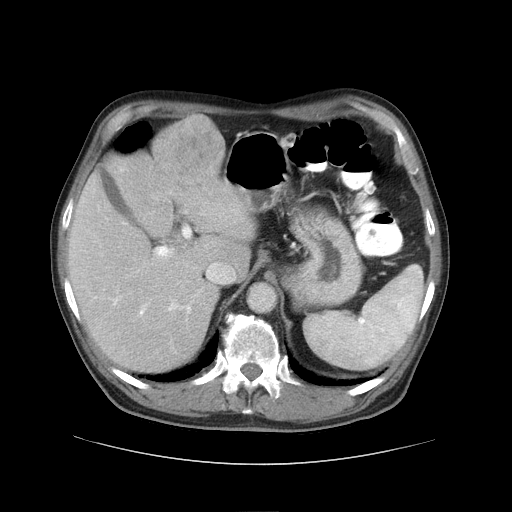
CT scan slice, 512x512 px

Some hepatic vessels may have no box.
6 hepatic vessel regions are bounded by x1=175, y1=303, x2=185, y2=308; x1=184, y1=210, x2=186, y2=212; x1=137, y1=301, x2=149, y2=317; x1=154, y1=248, x2=172, y2=258; x1=168, y1=305, x2=174, y2=311; x1=154, y1=197, x2=157, y2=198. The liver tumor appears at x1=154, y1=116, x2=222, y2=185.